Magnetic resonance; 320x320 px; Image width 400 mm; Cardiac 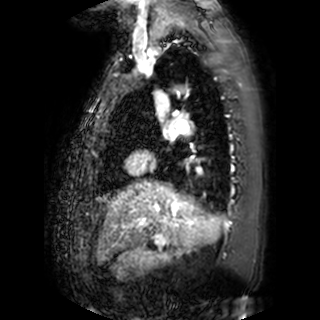 The left atrium is bounded by (167,127,176,137).